Field of view 381 mm wide, 1.50 mm slice spacing. Image size 512x512. Lower abdomen. CT. Slice 71/427.
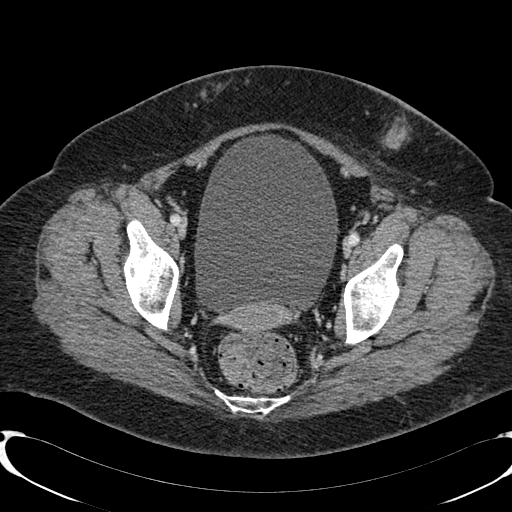
Segmented structures:
* urinary bladder: x1=195, y1=135, x2=337, y2=309